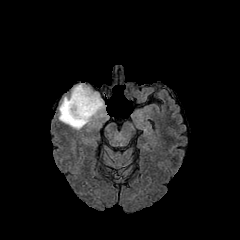
FLAIR magnetic resonance.
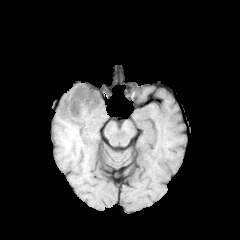
T1-weighted MRI.
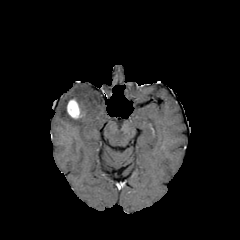
Post-contrast T1-weighted magnetic resonance.
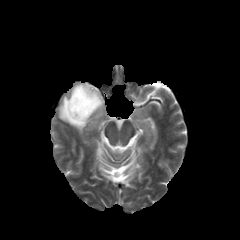
T2-weighted MR image.
Brain | Image size 240x240
The edema appears at [x1=58, y1=83, x2=105, y2=129]. The enhancing tumor is bounded by [x1=66, y1=99, x2=85, y2=118].